Liver | CT slice

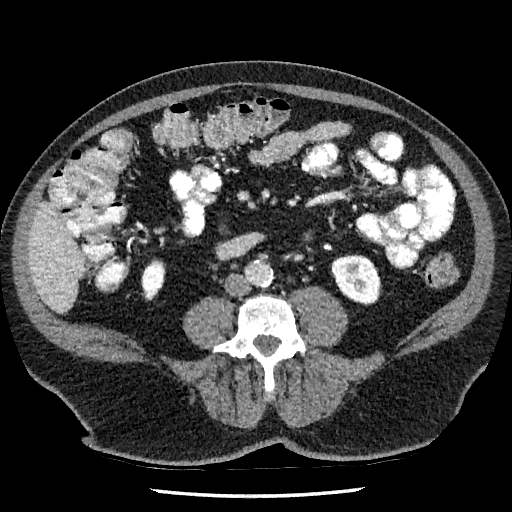 <segmentation>
  <liver>(left=28, top=202, right=83, bottom=312)</liver>
  <kidney>(left=142, top=262, right=163, bottom=297), (left=332, top=256, right=379, bottom=302)</kidney>
</segmentation>